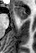

MRI | Hippocampus | 36x53
Segmented structures:
• anterior hippocampus: (left=13, top=6, right=27, bottom=19)